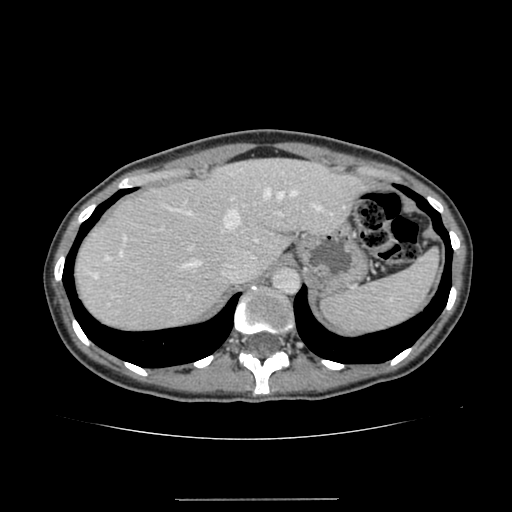 Abdomen, CT image

{"liver": ["77 159 371 331"]}